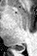 MR image

Posterior hippocampus: bounding box left=17, top=46, right=24, bottom=49.